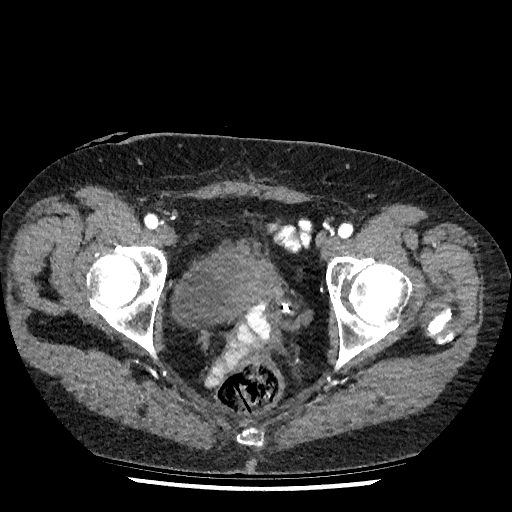
Pelvis; CT image

Urinary bladder — x1=171 y1=238 x2=273 y2=328.